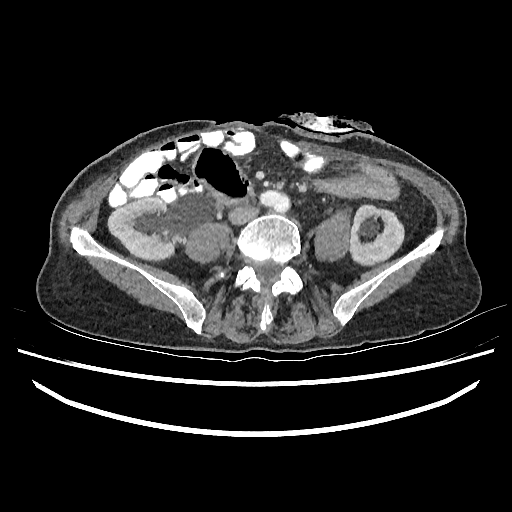 Abdomen | CT
<segmentation>
  <kidney>box=[108, 197, 173, 259]; box=[350, 205, 403, 264]</kidney>
</segmentation>